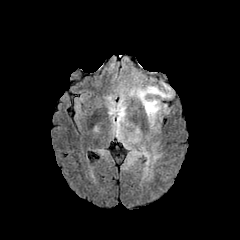
FLAIR MR image.
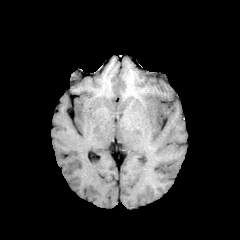
Same slice, T1-weighted MR.
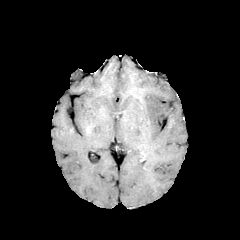
Same slice, post-contrast T1-weighted MRI.
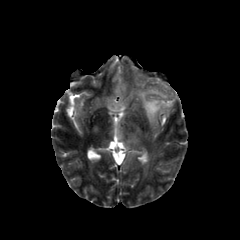
Same slice, T2-weighted magnetic resonance.
Brain.
Segmented structures:
* edema: 139 77 174 125, 115 105 125 118
* non-enhancing tumor core: 136 89 145 101